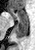
Medial temporal lobe | MRI slice

Posterior hippocampus at 15,21,28,37.
Anterior hippocampus at 8,8,27,20.